CT image; 512x512; Slice 383/836; Abdomen 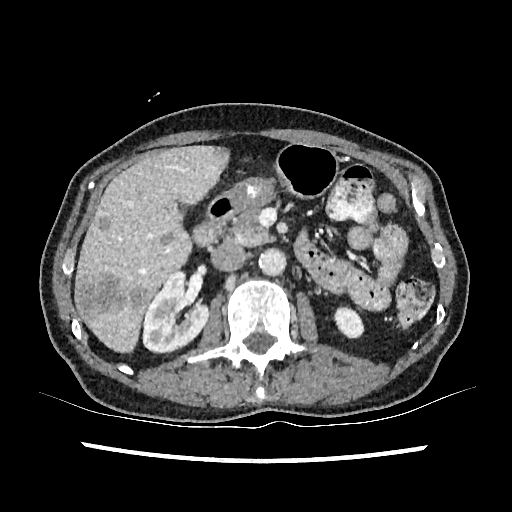 Focal liver lesion — bbox(74, 274, 126, 318); bbox(211, 147, 227, 162); bbox(98, 217, 110, 230); bbox(129, 286, 147, 309); bbox(160, 231, 177, 245).
Kidney — bbox(335, 308, 362, 336); bbox(143, 271, 208, 351).
Liver — bbox(74, 145, 226, 351).